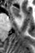
MR
anterior hippocampus: 10 5 20 17